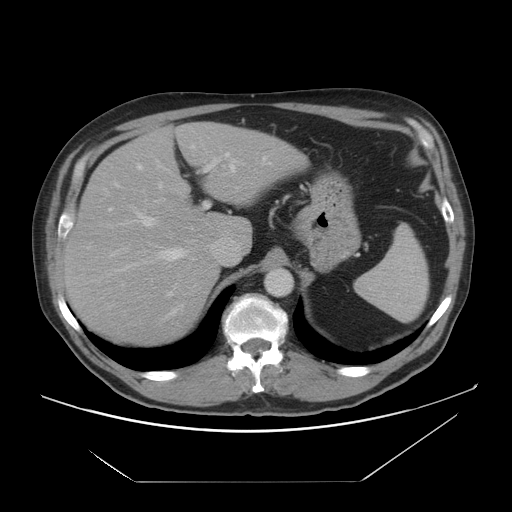

CT scan slice

liver:
  - [60, 122, 308, 345]